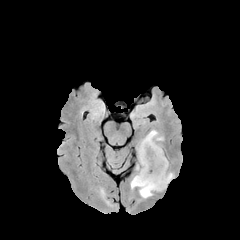
FLAIR MRI.
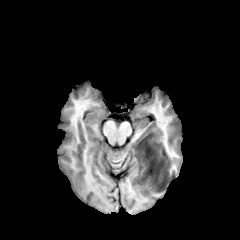
T1-weighted magnetic resonance.
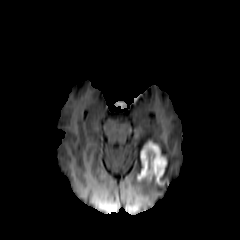
Same slice, post-contrast T1-weighted magnetic resonance.
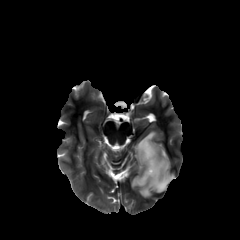
T2-weighted MR.
240x240 px. Brain.
{"edema": ["(left=135, top=130, right=165, bottom=173)", "(left=131, top=158, right=174, bottom=197)"], "enhancing_tumor": ["(left=137, top=141, right=166, bottom=185)"]}